240x240 px. Head.
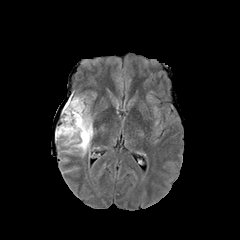
FLAIR magnetic resonance.
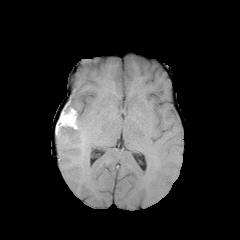
T1-weighted magnetic resonance.
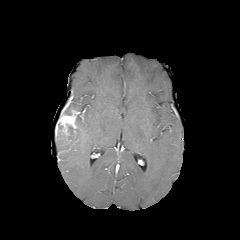
Post-contrast T1-weighted MR image of the same slice.
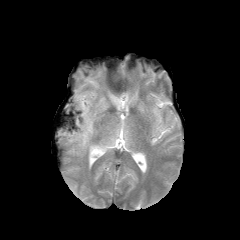
T2-weighted MR.
non-enhancing tumor core: <box>58,125,74,136</box>, <box>58,106,71,124</box> | enhancing tumor: <box>62,113,75,128</box> | edema: <box>55,92,95,157</box>